240x240 | Head | Field of view 240x240 mm
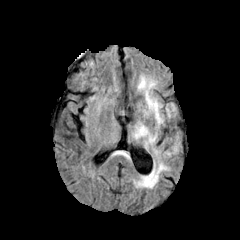
FLAIR MRI.
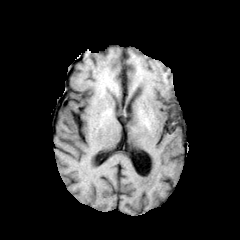
Same slice, T1-weighted MRI.
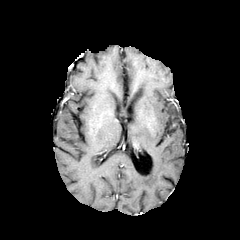
Post-contrast T1-weighted MR image of the same slice.
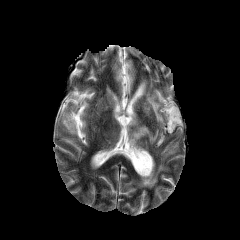
T2-weighted magnetic resonance.
3 edema regions appear at 137,77,177,127; 162,133,179,159; 131,121,167,188.